Slice 76 of 155. Brain. Field of view 240x240 mm.
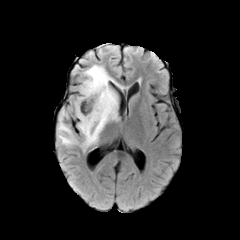
FLAIR MRI.
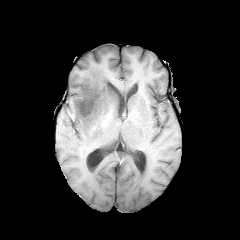
T1-weighted magnetic resonance.
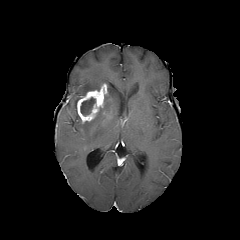
Same slice, post-contrast T1-weighted magnetic resonance.
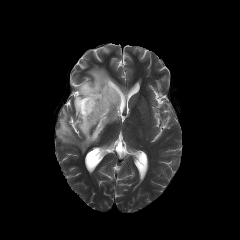
T2-weighted MR image of the same slice.
3 edema regions are bounded by x1=77, y1=91, x2=118, y2=151; x1=80, y1=64, x2=124, y2=89; x1=57, y1=108, x2=77, y2=145. 4 non-enhancing tumor core regions are bounded by x1=80, y1=84, x2=100, y2=95; x1=80, y1=97, x2=95, y2=115; x1=104, y1=81, x2=113, y2=107; x1=82, y1=114, x2=97, y2=125. The enhancing tumor appears at x1=77, y1=83, x2=107, y2=123.